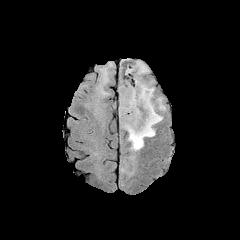
FLAIR MR image.
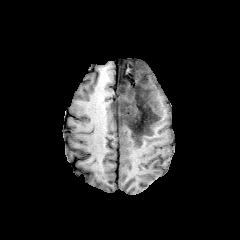
T1-weighted MRI.
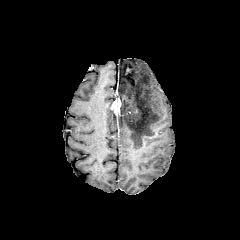
Post-contrast T1-weighted MR image of the same slice.
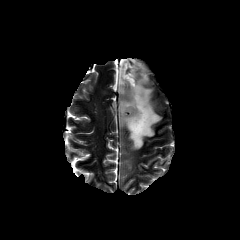
T2-weighted magnetic resonance.
2 edema regions are located at <bbox>118, 60, 162, 150</bbox>, <bbox>124, 156, 133, 167</bbox>. The non-enhancing tumor core is at <bbox>120, 75, 157, 140</bbox>. The enhancing tumor is at <bbox>112, 98, 123, 115</bbox>.